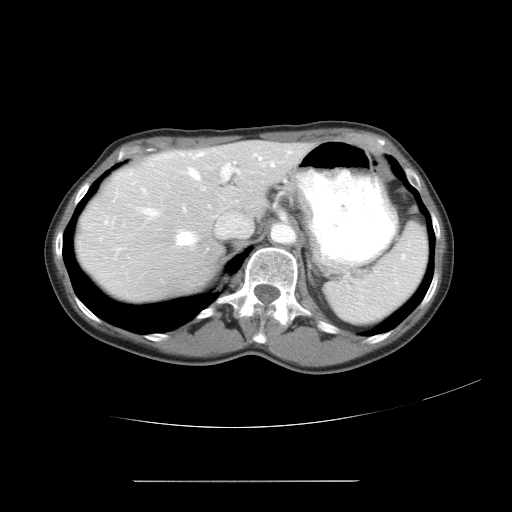
Abdomen, CT
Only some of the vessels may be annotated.
The most prominent 15 hepatic vessel regions (of 16) are bounded by (left=187, top=167, right=199, bottom=178), (left=287, top=151, right=289, bottom=152), (left=115, top=191, right=117, bottom=196), (left=148, top=162, right=151, bottom=164), (left=201, top=186, right=204, bottom=189), (left=189, top=151, right=202, bottom=158), (left=254, top=153, right=260, bottom=158), (left=182, top=205, right=184, bottom=209), (left=104, top=221, right=106, bottom=223), (left=141, top=188, right=145, bottom=191), (left=227, top=218, right=240, bottom=226), (left=175, top=231, right=195, bottom=245), (left=270, top=162, right=273, bottom=165), (left=141, top=208, right=157, bottom=217), (left=220, top=162, right=238, bottom=179).